Field of view 240x240 mm | Slice index 76
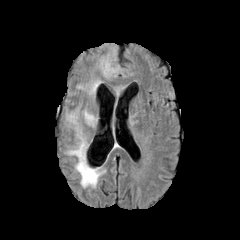
FLAIR MR.
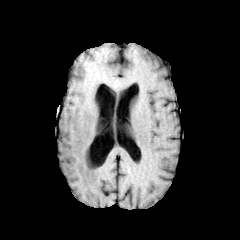
T1-weighted magnetic resonance.
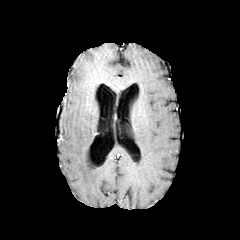
Post-contrast T1-weighted MR image of the same slice.
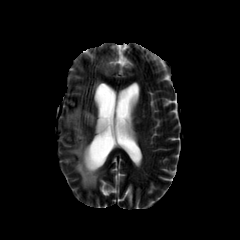
T2-weighted magnetic resonance.
• edema: 66,110,104,188; 101,60,116,75; 83,111,97,125; 89,81,100,94